Computed tomography; Lower abdomen; Slice index 109 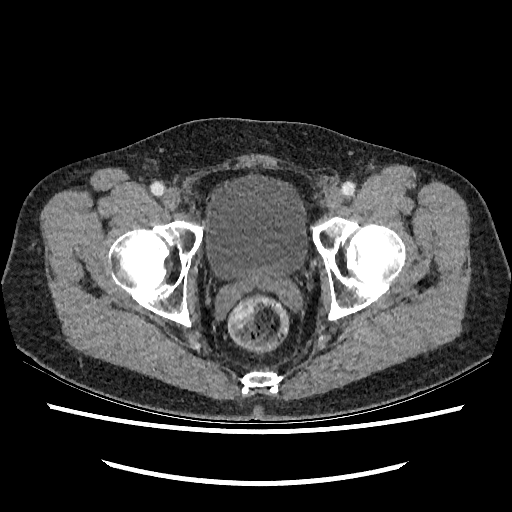 The urinary bladder is at [203, 172, 307, 280].